CT | 512x512 px 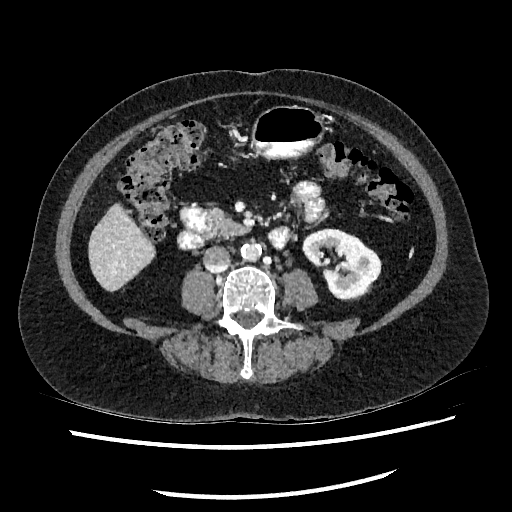
Liver: bounding box rect(89, 206, 152, 291).
Kidney: bounding box rect(303, 224, 380, 298).